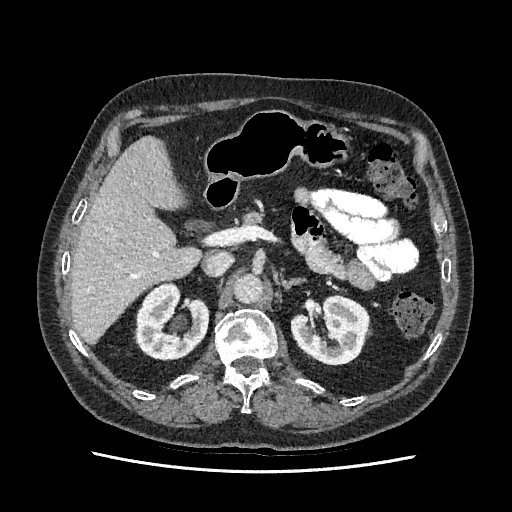

CT scan slice

2 kidney regions appear at <bbox>137, 285, 208, 358</bbox>, <bbox>291, 296, 368, 364</bbox>. The liver is bounded by <bbox>72, 136, 200, 343</bbox>.